CT slice; Liver 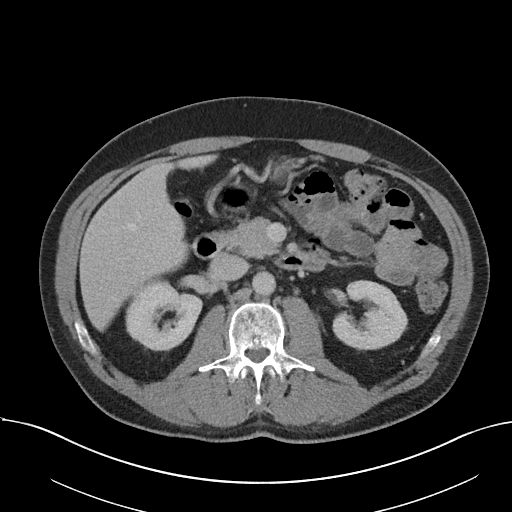

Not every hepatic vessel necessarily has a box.
Findings:
* hepatic vessel: region(113, 297, 117, 301); region(171, 236, 183, 263); region(129, 224, 135, 229)